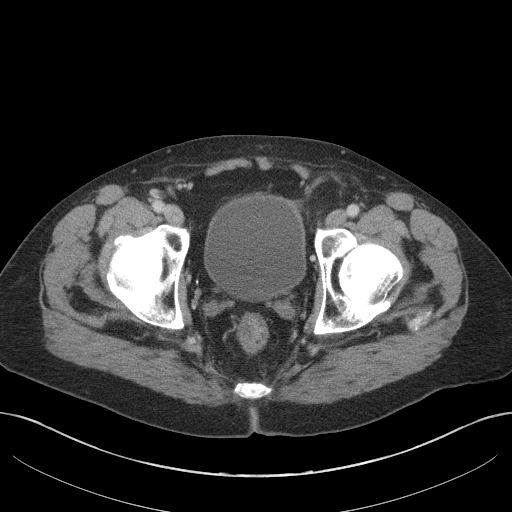 Computed tomography

The urinary bladder lies within (205,200,303,300).